Computed tomography; 512x512
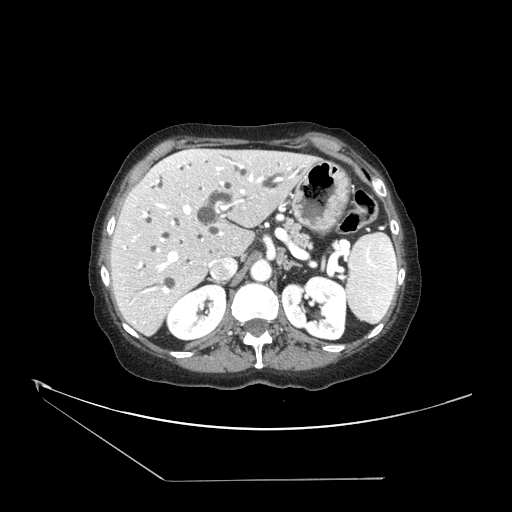

Pancreas: (285,219,310,248).